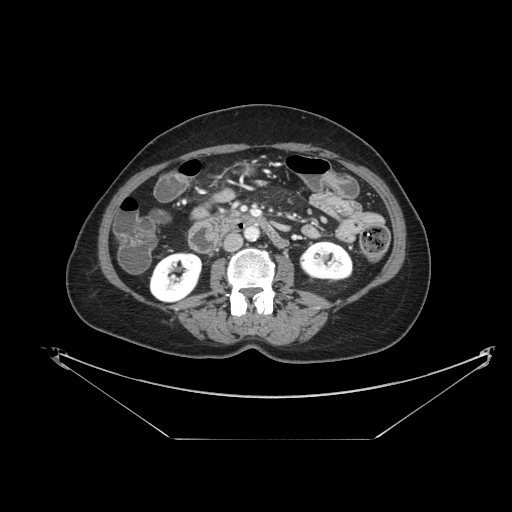 512x512 px, CT scan slice
pancreas: (225, 213, 237, 219)